Computed tomography; Image size 512x512; Slice 521/836 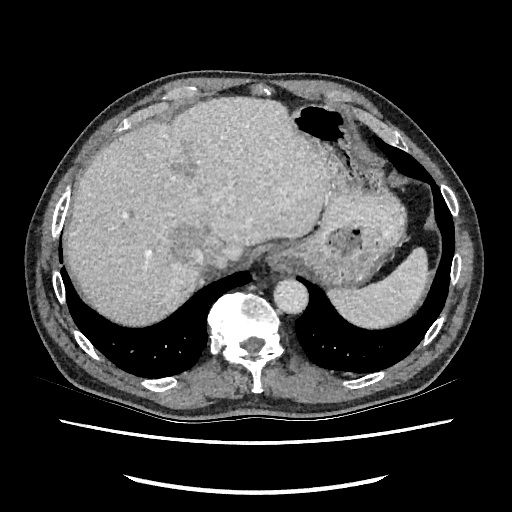

focal liver lesion: left=171, top=225, right=210, bottom=265; left=174, top=161, right=198, bottom=175 | liver: left=68, top=98, right=330, bottom=322